Field of view 446x446 mm | Abdomen | 512x512 px | Computed tomography 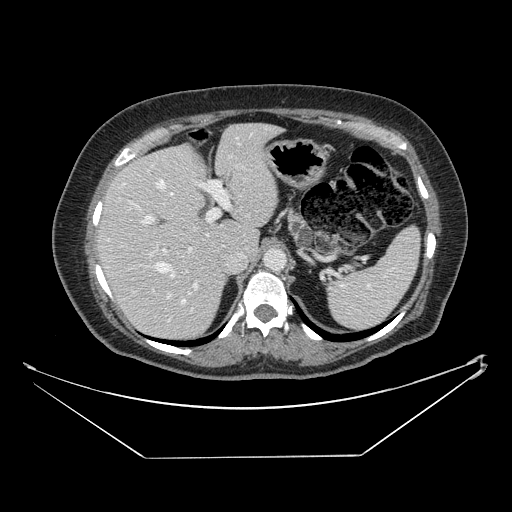
Pancreas — (287,207,314,249).